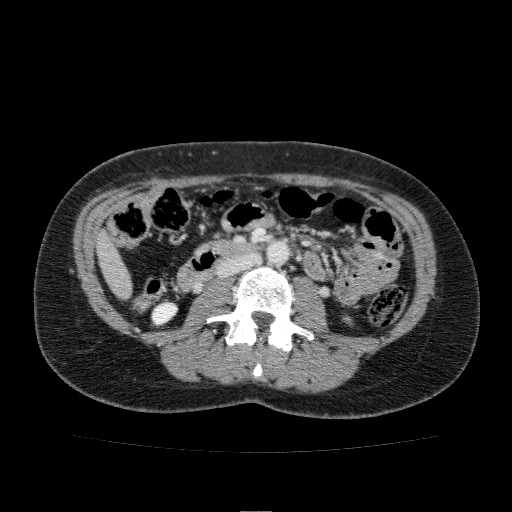

Computed tomography. Abdomen.

Annotated regions:
* liver: region(97, 231, 130, 297)
* kidney: region(152, 303, 176, 323)